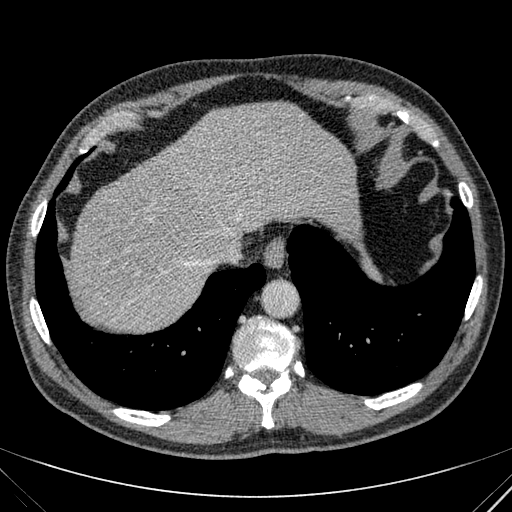
512x512 px; Computed tomography

The liver lies within <bbox>68, 104, 358, 329</bbox>.